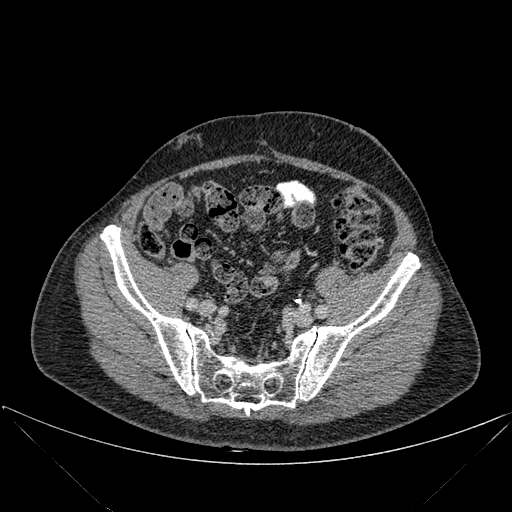 CT scan slice.

Bone = bbox(100, 225, 420, 414).